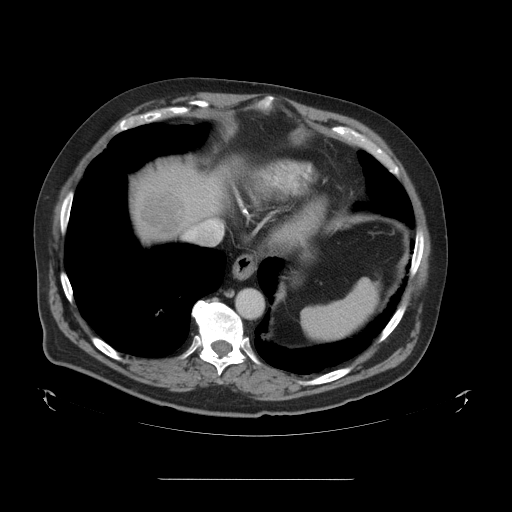
Computed tomography; Liver

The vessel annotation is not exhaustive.
<segmentation>
  <hepatic_vessel><bbox>185, 220, 212, 238</bbox></hepatic_vessel>
  <liver_tumor><bbox>142, 191, 185, 232</bbox></liver_tumor>
</segmentation>